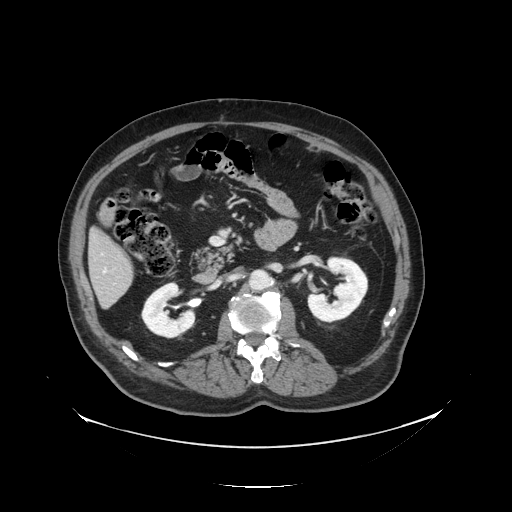 CT scan slice, Liver
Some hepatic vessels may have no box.
Hepatic vessel: bounding box bbox=[103, 268, 106, 273].